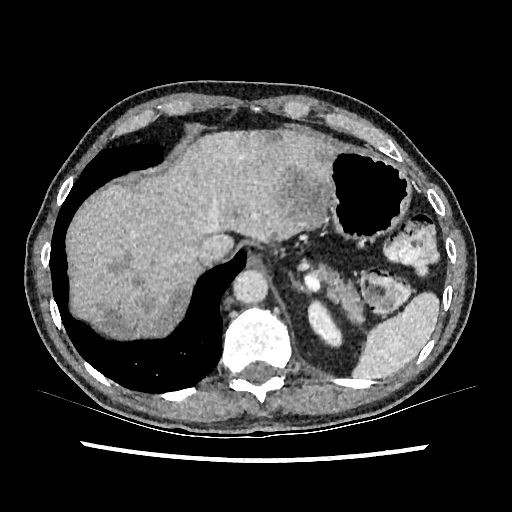

512x512. CT slice.
The kidney is located at 309:303:340:344. 8 focal liver lesion regions appear at 108:252:132:274, 96:285:189:335, 315:149:330:162, 227:207:246:219, 275:166:330:226, 268:232:277:241, 132:275:149:291, 234:131:281:150. 2 liver regions are located at 250:131:267:136, 70:131:332:323.